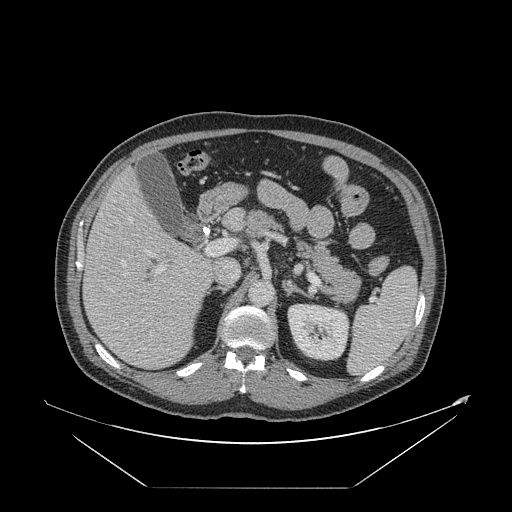
Liver. CT.
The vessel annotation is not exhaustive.
Hepatic vessel — (146,251,155,257), (128,217,132,223), (219,276,221,278), (149,332,152,335), (206,239,234,255), (121,261,125,266), (154,265,164,273), (123,273,127,275), (220,261,238,282).